CT scan slice | Abdomen 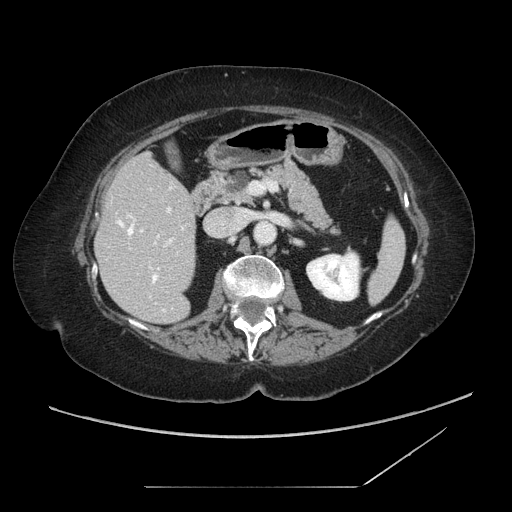 Pancreatic tumor: bounding box bbox=[223, 170, 249, 193].
Pancreas: bounding box bbox=[212, 155, 340, 235].